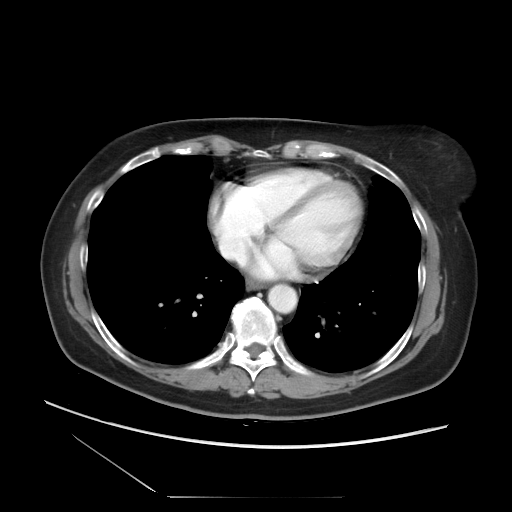

512x512 px; CT scan slice

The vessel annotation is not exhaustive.
- hepatic vessel: box(216, 229, 247, 265)